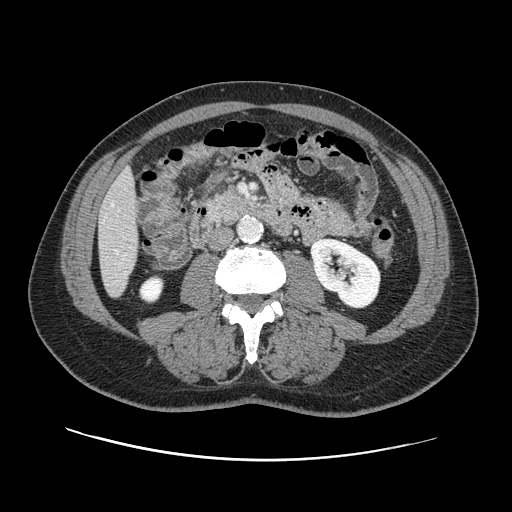 512x512, CT scan slice

pancreas: region(206, 189, 252, 224)